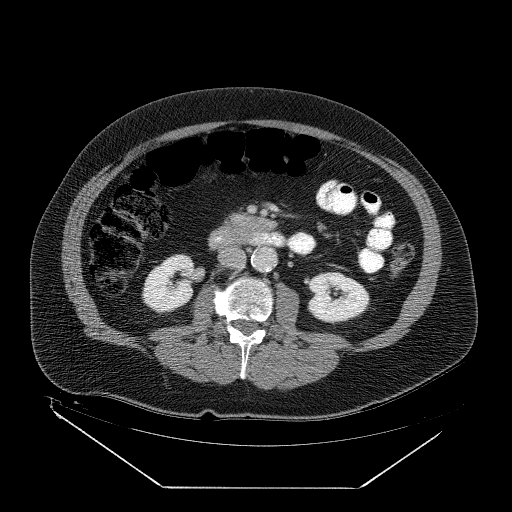

512x512 px, Computed tomography

Pancreas — x1=214 y1=212 x2=276 y2=245.